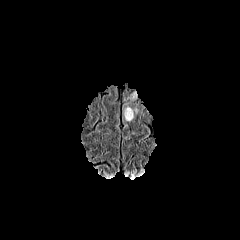
FLAIR MR.
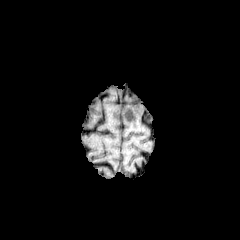
T1-weighted MR image.
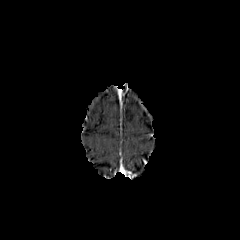
Post-contrast T1-weighted MR of the same slice.
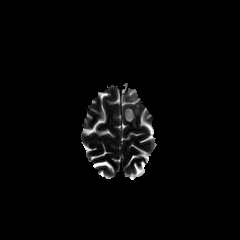
T2-weighted MRI of the same slice.
Brain, 240x240
{
  "edema": [
    "<box>125,106,134,120</box>"
  ]
}